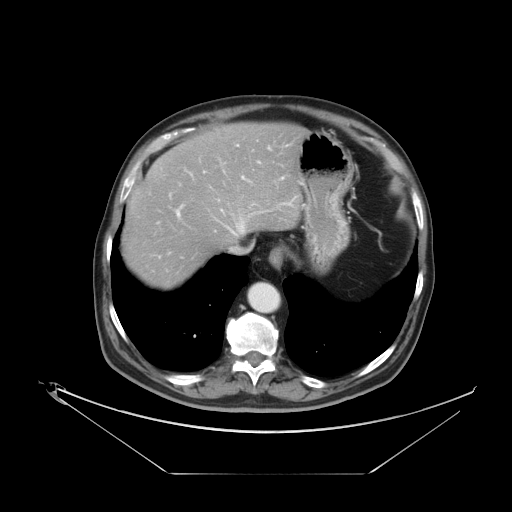
CT scan slice, 512x512 px
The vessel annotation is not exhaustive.
{"hepatic_vessel": ["[221,209,222,211]", "[230,247,241,251]", "[242,176,249,181]", "[268,146,270,149]", "[224,217,244,234]", "[176,205,183,217]", "[280,177,283,179]", "[190,173,192,177]", "[285,199,293,205]", "[253,203,255,204]"]}